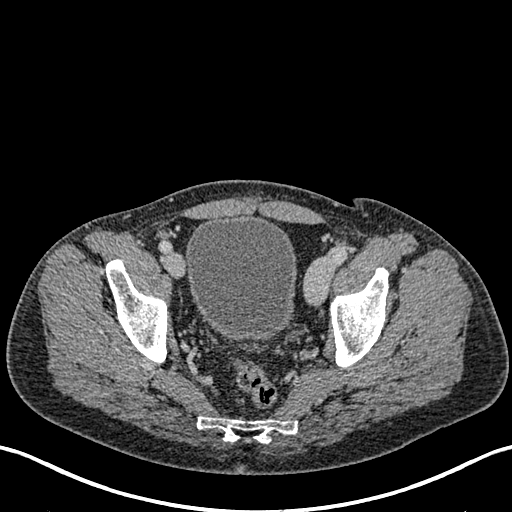
Image size 512x512. CT scan slice. Lower abdomen.

Segmented structures:
• urinary bladder: x1=185 y1=215 x2=296 y2=340